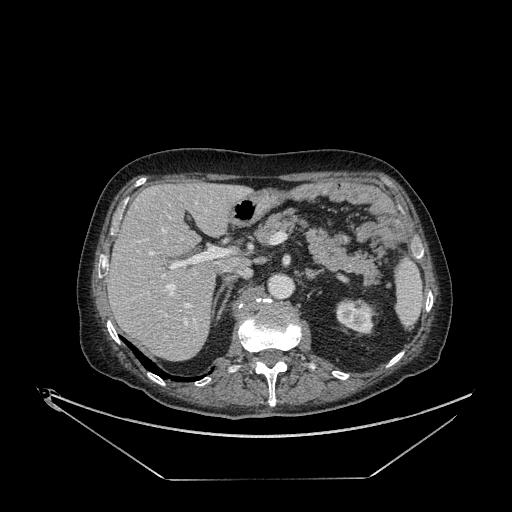
Computed tomography. Abdomen. {
  "kidney": [
    "l=336, t=300, r=373, b=333"
  ],
  "liver": [
    "l=108, t=183, r=252, b=360"
  ]
}